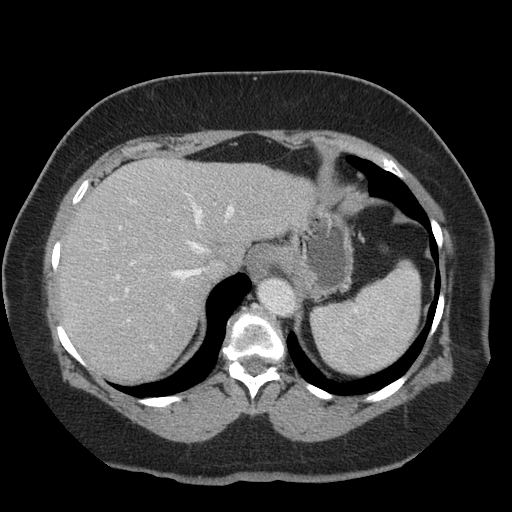 Computed tomography. Image size 512x512. Liver. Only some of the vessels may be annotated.
13 hepatic vessel regions appear at 225 206 232 222, 188 242 205 252, 109 298 115 300, 130 200 135 202, 115 276 119 279, 130 262 133 265, 126 288 128 292, 173 270 200 279, 184 192 202 228, 103 242 106 249, 169 306 173 310, 119 227 121 229, 128 320 129 321.